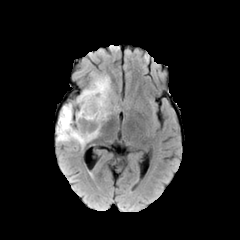
FLAIR MRI.
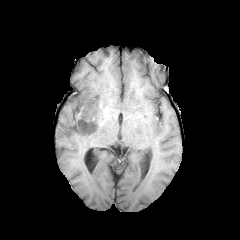
T1-weighted MRI of the same slice.
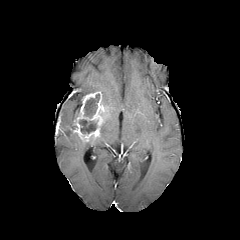
Post-contrast T1-weighted MRI.
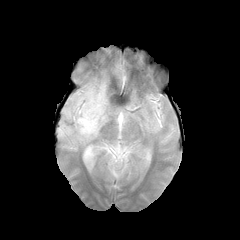
T2-weighted MRI of the same slice.
The edema is at (56,75,111,149). The enhancing tumor is at (73,91,103,141). 3 non-enhancing tumor core regions appear at (84,93,99,116), (79,118,103,133), (77,93,89,115).